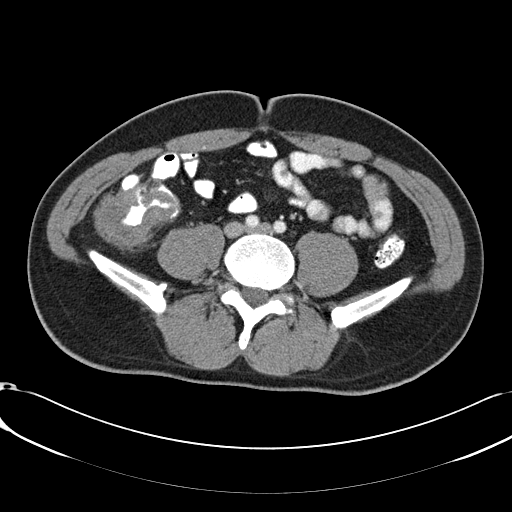
CT scan slice

2 colon tumor regions appear at 96,190,173,245; 143,189,170,202.